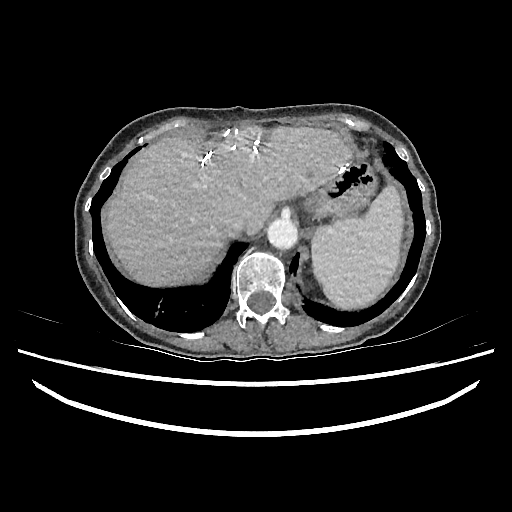
CT scan slice

The liver lies within bbox(108, 126, 351, 285).